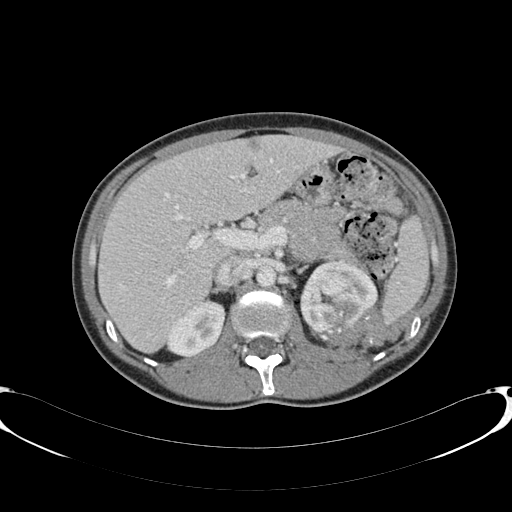 CT

The liver lesion appears at <bbox>248, 139, 259, 147</bbox>. The liver lies within <bbox>98, 136, 345, 351</bbox>. 2 kidney regions are bounded by <bbox>168, 303, 223, 356</bbox>, <bbox>301, 261, 376, 345</bbox>.